MR image. 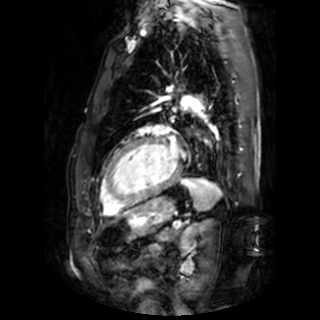

The left atrium is located at 169 140 180 156.